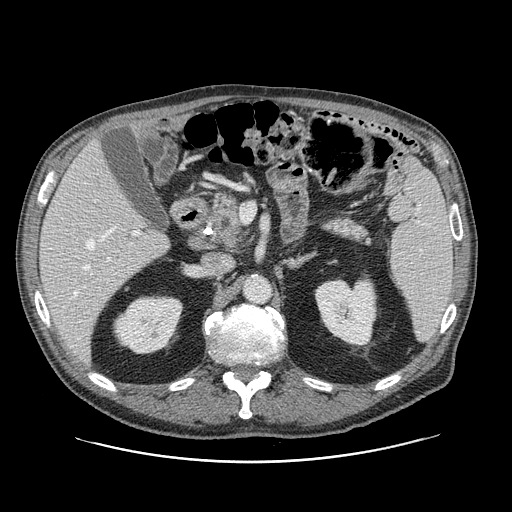 Computed tomography | Abdomen

The pancreatic tumor is bounded by 219:228:237:247. 2 pancreas regions are bounded by 210:196:242:244, 324:217:372:243.